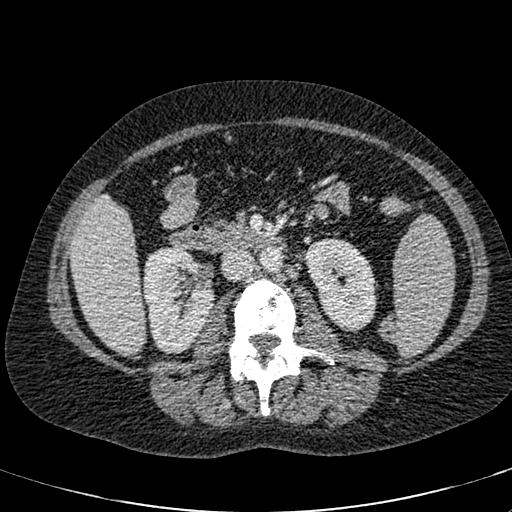
Computed tomography | Image size 512x512 | Abdomen
2 kidney regions are bounded by x1=144, y1=245, x2=213, y2=352; x1=305, y1=239, x2=375, y2=330. The liver is bounded by x1=71, y1=196, x2=144, y2=354.